Slice 49/95 | 512x512 | CT
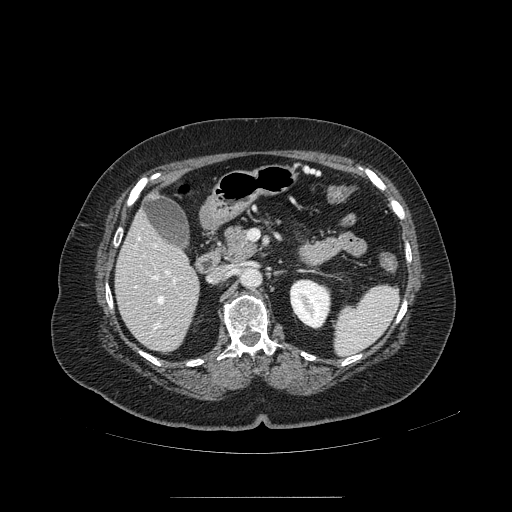
pancreas:
  - region(223, 223, 260, 265)